Image width 240 mm | Slice index 90 | Image size 240x240
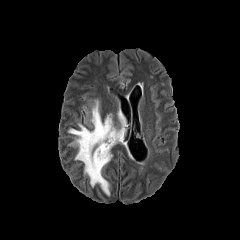
FLAIR MR.
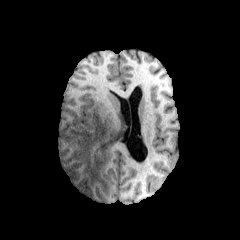
T1-weighted MR.
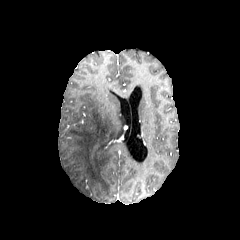
Post-contrast T1-weighted MR image.
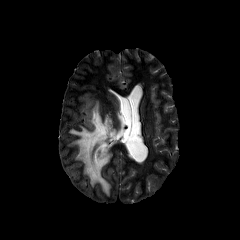
T2-weighted magnetic resonance.
Edema = x1=68 y1=99 x2=129 y2=195.